CT scan slice | Slice 532/689 | Chest 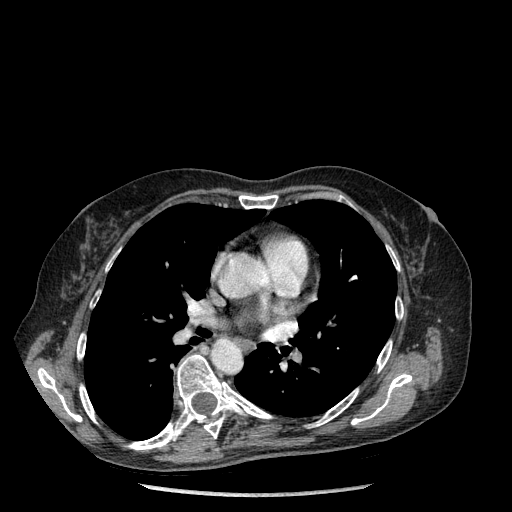

Bone at left=351, top=373, right=412, bottom=425; left=127, top=354, right=272, bottom=450; left=79, top=384, right=97, bottom=423; left=37, top=367, right=82, bottom=421; left=239, top=195, right=278, bottom=208; left=77, top=333, right=86, bottom=359; left=307, top=388, right=358, bottom=428; left=395, top=297, right=403, bottom=319; left=377, top=340, right=392, bottom=372; left=105, top=249, right=119, bottom=271; left=386, top=245, right=400, bottom=270.
Lung at left=234, top=200, right=396, bottom=416; left=84, top=203, right=264, bottom=440.